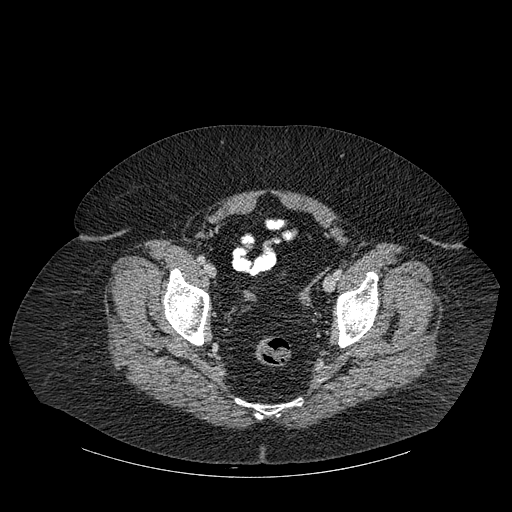

CT slice
{"bone": ["[164,269,208,345]", "[336,272,378,347]", "[235,398,302,419]"]}